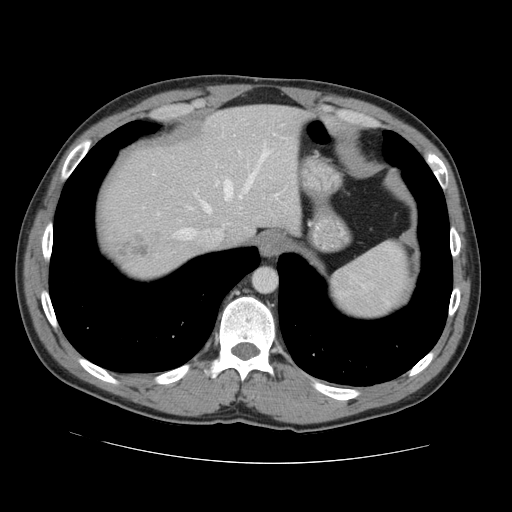
CT scan slice
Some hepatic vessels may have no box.
Hepatic vessel = <box>215,164,216,166</box>, <box>152,171,155,175</box>, <box>194,191,197,196</box>, <box>259,143,270,161</box>, <box>215,181,218,184</box>, <box>201,202,210,211</box>, <box>188,207,193,209</box>, <box>156,213,159,214</box>, <box>274,193,279,198</box>, <box>273,134,275,135</box>, <box>243,171,255,192</box>, <box>222,179,231,199</box>, <box>222,223,229,226</box>, <box>238,194,241,198</box>.
Liver tumor = <box>118,234,150,257</box>.